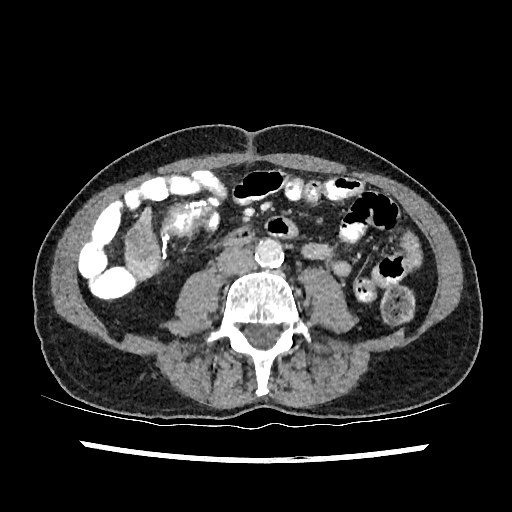

CT slice, Abdomen
<segmentation>
  <liver_lesion>(x1=139, y1=247, x2=152, y2=259), (x1=130, y1=229, x2=140, y2=246)</liver_lesion>
  <liver>(x1=125, y1=207, x2=158, y2=278)</liver>
</segmentation>